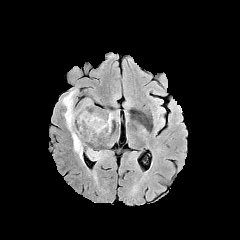
FLAIR MRI.
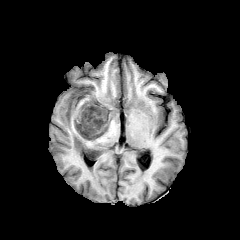
T1-weighted MR image.
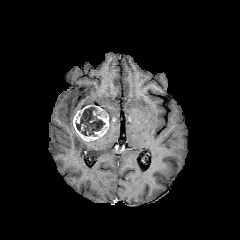
Post-contrast T1-weighted MR image.
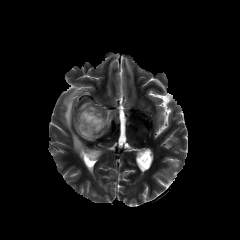
T2-weighted MR image.
Head
enhancing tumor: left=73, top=105, right=109, bottom=140 | non-enhancing tumor core: left=76, top=105, right=105, bottom=135 | edema: left=87, top=148, right=103, bottom=160; left=61, top=88, right=83, bottom=159; left=108, top=110, right=119, bottom=132